CT scan slice. 512x512.

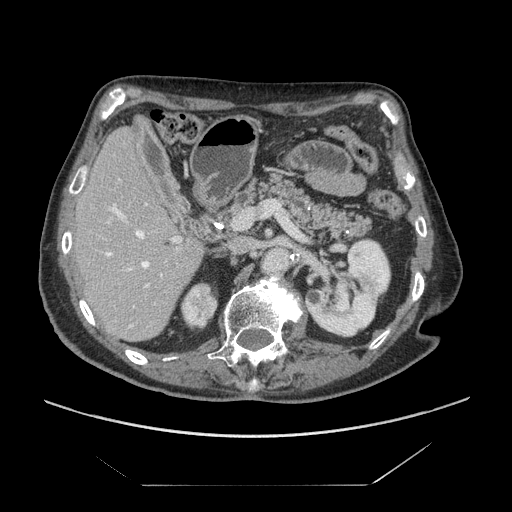 Pancreas: bounding box (left=213, top=172, right=377, bottom=244).